FLAIR magnetic resonance.
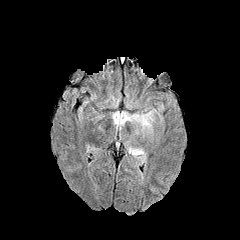
T1-weighted MRI.
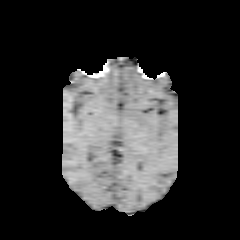
Post-contrast T1-weighted magnetic resonance.
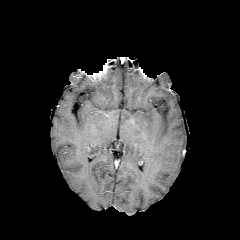
T2-weighted magnetic resonance.
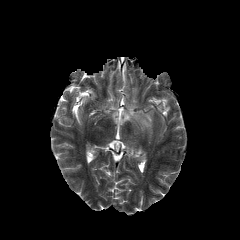
Brain
enhancing_tumor:
  - rect(128, 116, 148, 128)
edema:
  - rect(123, 141, 147, 164)
  - rect(124, 85, 138, 109)
  - rect(109, 108, 157, 142)
  - rect(105, 91, 121, 108)